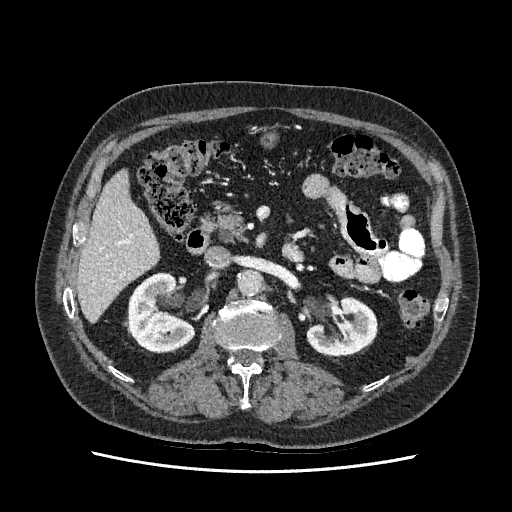 512x512 px; CT

Kidney = region(307, 298, 376, 355); region(129, 273, 193, 351).
Liver = region(78, 170, 159, 322).